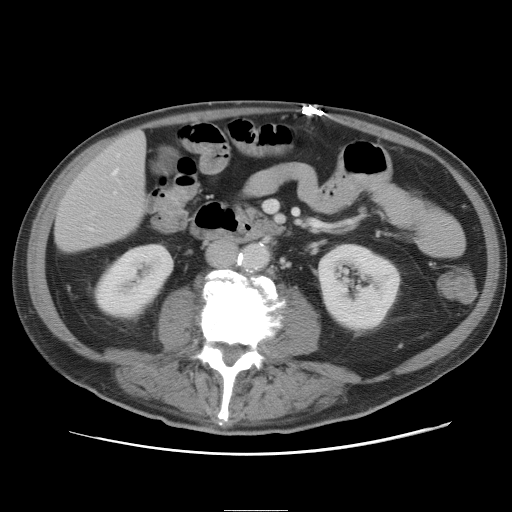

CT image; Liver
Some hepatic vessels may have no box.
- hepatic vessel: 113 169 117 174, 118 155 119 156, 138 132 140 134